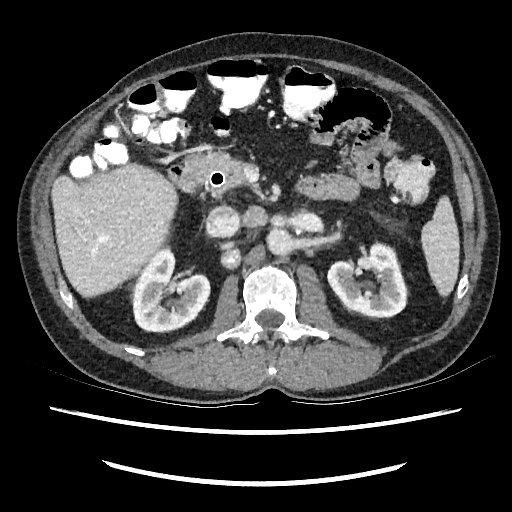

Computed tomography
{"liver": ["<bbox>53, 165, 176, 295</bbox>"], "kidney": ["<bbox>328, 245, 405, 316</bbox>", "<bbox>134, 250, 209, 331</bbox>"]}